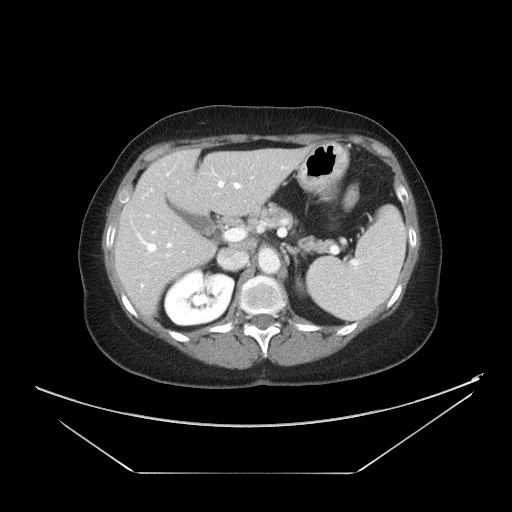

Computed tomography

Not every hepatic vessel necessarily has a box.
hepatic_vessel:
  - 141,284,142,286
  - 226,229,240,239
  - 212,169,215,174
  - 218,181,223,186
  - 167,243,171,247
  - 166,254,169,256
  - 146,214,148,216
  - 234,183,239,187
  - 152,231,154,233
  - 219,252,245,267
  - 167,173,168,174
  - 137,233,155,250